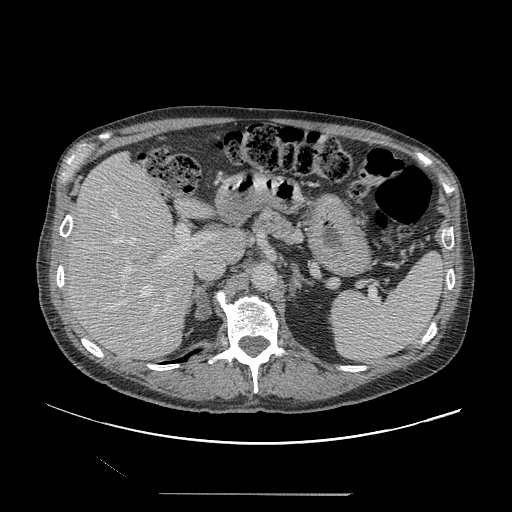 Image size 512x512; CT slice
Pancreas at 250, 206, 305, 246.